Slice 7/43. Computed tomography. 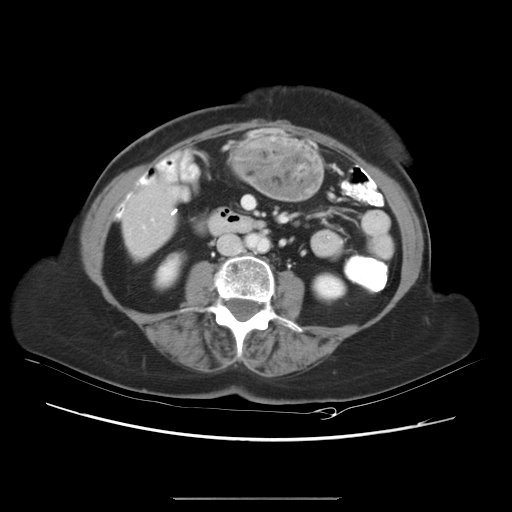 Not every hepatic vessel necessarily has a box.
Hepatic vessel: [151,219,153,222], [145,180,151,183], [143,227,145,229], [162,211,164,212].